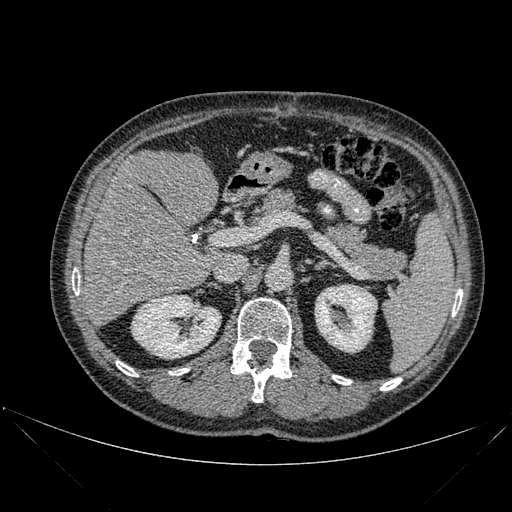
Abdomen; CT image

7 bone regions are located at 452,290,462,316; 169,368,188,375; 231,298,291,402; 380,378,401,390; 72,272,79,295; 332,375,351,384; 116,361,138,376. 2 kidney regions appear at 315,284,376,352; 131,295,221,358. The liver lies within 84,150,218,324.